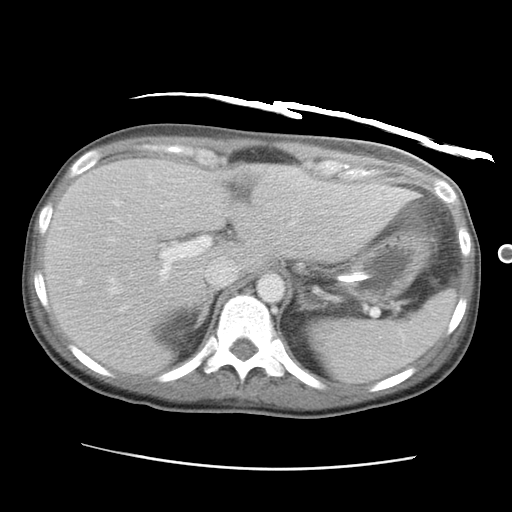
CT
Segmented structures:
• liver: <box>44,158,417,376</box>